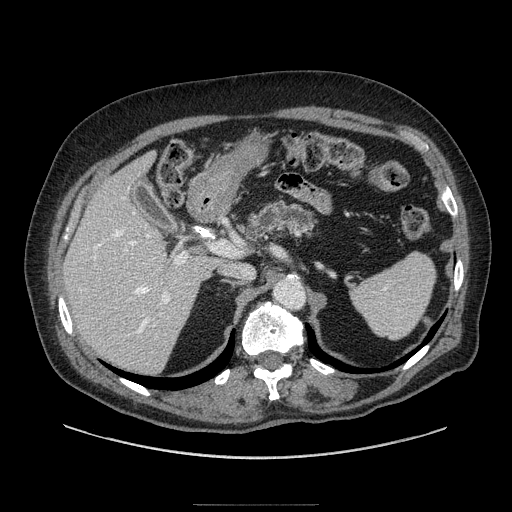 Image size 512x512. Abdomen. CT scan slice.
The pancreas is bounded by l=244, t=201, r=317, b=239.